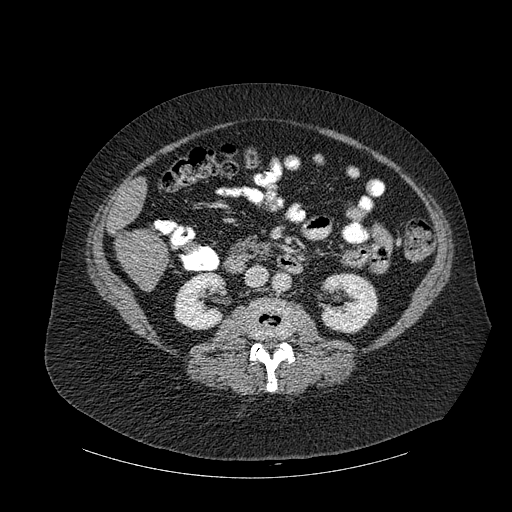 Liver | CT slice
Bone — x1=248, y1=301, x2=295, y2=338; x1=250, y1=343, x2=294, y2=391.
Liver — x1=108, y1=177, x2=168, y2=291.
Kidney — x1=175, y1=273, x2=222, y2=329; x1=322, y1=274, x2=377, y2=332.